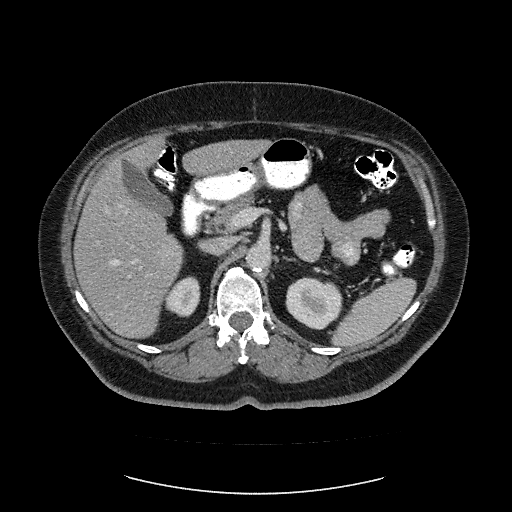

Abdomen, CT image
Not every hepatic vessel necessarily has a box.
Hepatic vessel at [132,259,137,262], [119,204,122,206], [222,174,225,174], [106,207,108,211], [118,296,119,297], [111,260,118,264], [232,171,236,172].